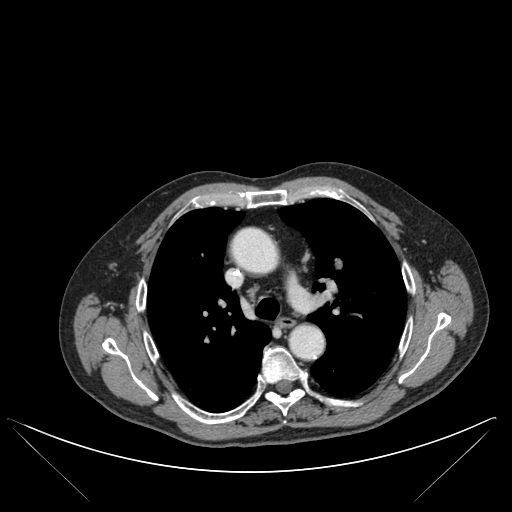

Image size 512x512; CT
<segmentation>
  <bone>402:263:414:292, 240:189:287:207, 102:338:157:400, 136:279:146:310, 329:399:358:406, 399:313:450:382, 399:319:412:355, 266:389:304:414, 144:332:158:361, 173:347:307:423</bone>
  <lung>279:198:406:396, 256:298:278:319, 148:207:270:412</lung>
</segmentation>